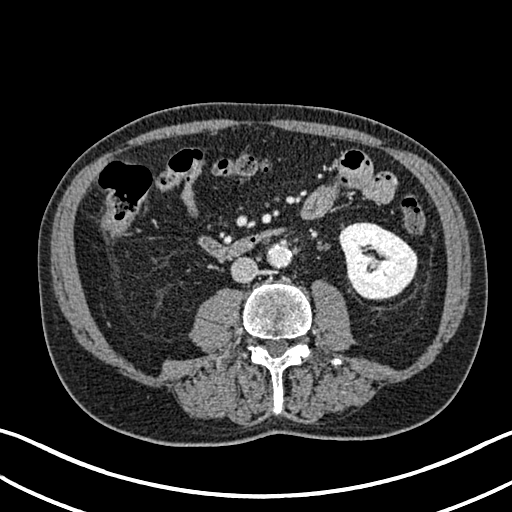

Abdomen. CT scan slice.
• kidney: box(340, 223, 416, 298)